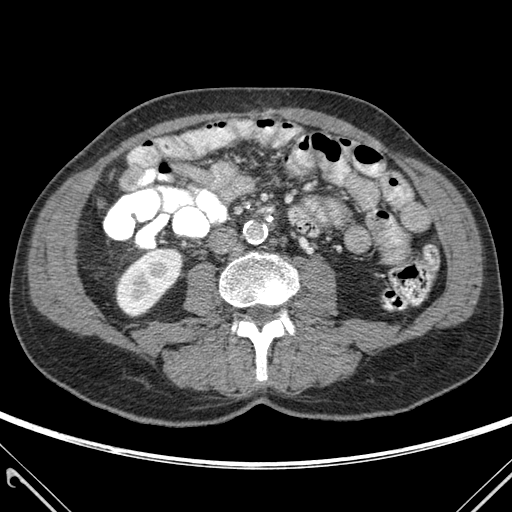

CT scan slice; Abdomen
<segmentation>
  <bone>l=232, t=313, r=293, b=380; l=219, t=253, r=298, b=306</bone>
  <kidney>l=117, t=249, r=181, b=315</kidney>
</segmentation>